240x240 | Brain
FLAIR MR.
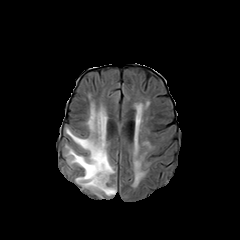
T1-weighted MR.
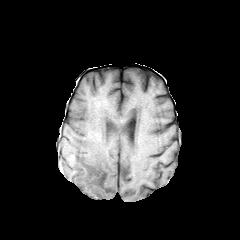
Post-contrast T1-weighted MRI.
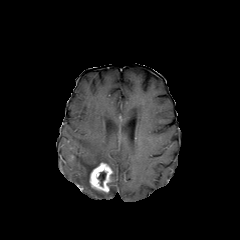
T2-weighted MRI.
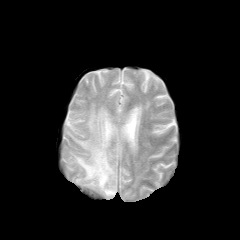
{
  "enhancing_tumor": [
    "[90, 162, 113, 193]"
  ],
  "edema": [
    "[65, 104, 116, 198]"
  ],
  "non-enhancing_tumor_core": [
    "[98, 171, 105, 185]"
  ]
}